Abdomen, CT

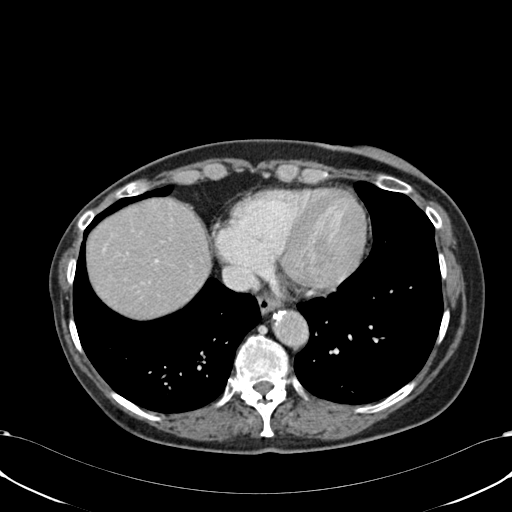
<segmentation>
  <liver>(87,198,209,316)</liver>
</segmentation>